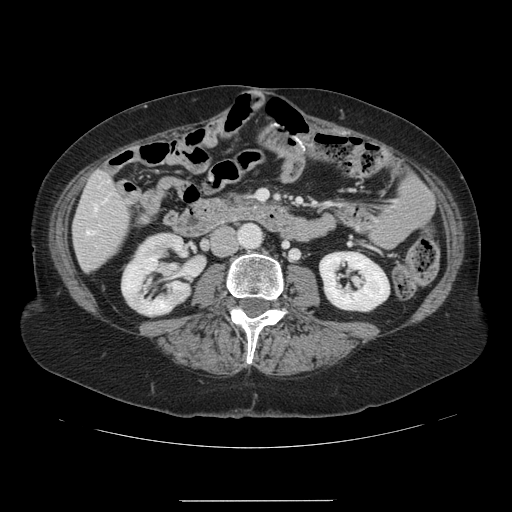
CT scan slice | Abdomen
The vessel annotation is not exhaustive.
2 hepatic vessel regions are bounded by 93:202:96:210, 86:229:94:234.